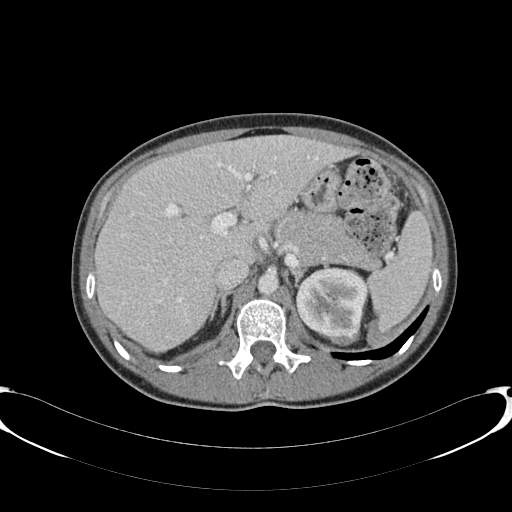 512x512, Abdomen, CT

Annotated regions:
* kidney: (297, 269, 366, 342)
* liver: (95, 136, 356, 350)